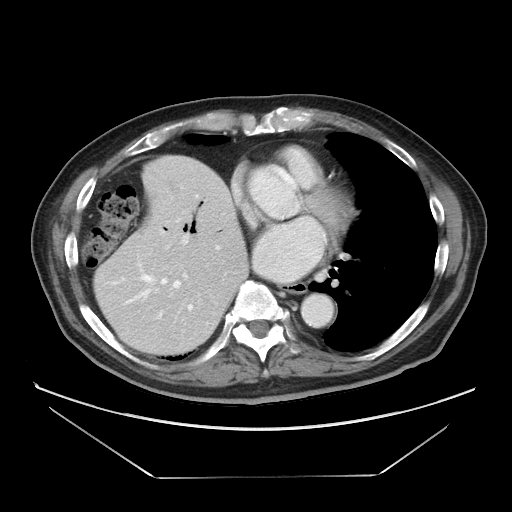 CT slice, 512x512 px
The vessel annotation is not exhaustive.
6 hepatic vessel regions are located at left=172, top=280, right=180, bottom=288; left=181, top=235, right=188, bottom=244; left=127, top=266, right=157, bottom=302; left=160, top=278, right=167, bottom=284; left=119, top=277, right=123, bottom=282; left=187, top=304, right=192, bottom=310.